CT image; Image width 358 mm; 512x512

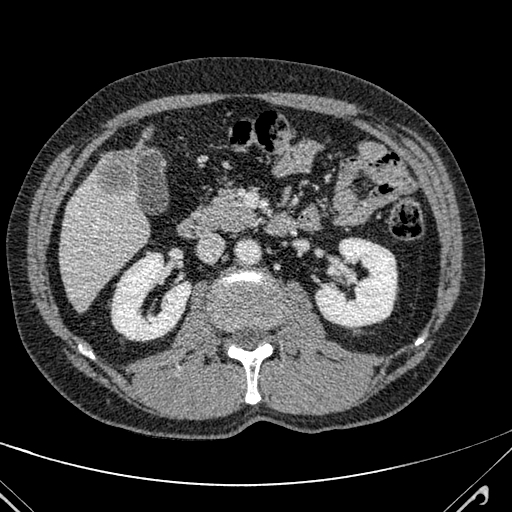
{
  "focal_liver_lesion": [
    "box=[99, 127, 152, 193]"
  ],
  "liver": [
    "box=[60, 154, 147, 310]"
  ]
}